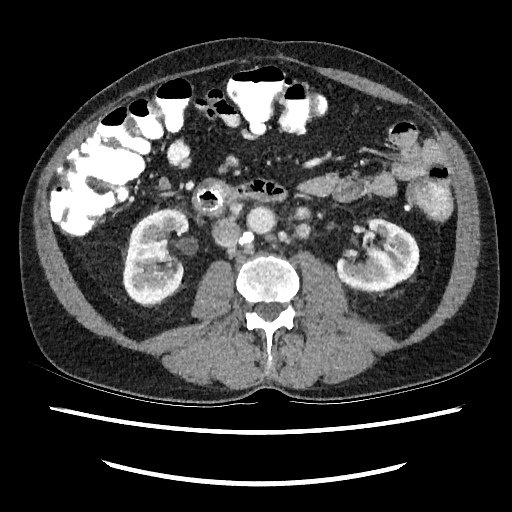

Abdomen. CT slice.
2 kidney regions are located at 124 210 187 303, 337 220 418 291.